CT image 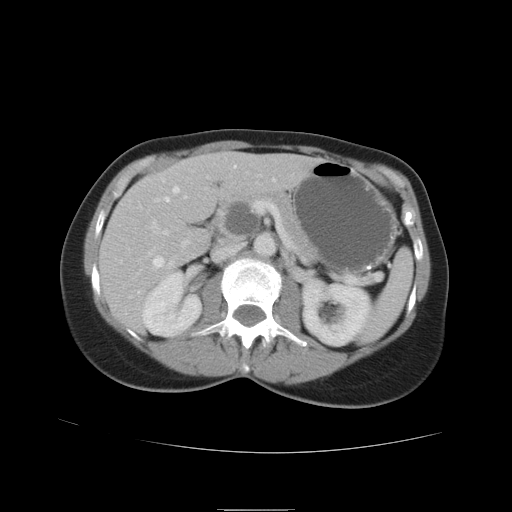

The pancreas is bounded by x1=210, y1=190, x2=320, y2=263. The pancreatic tumor lies within x1=224, y1=201, x2=259, y2=235.